Head. 240x240 px. Slice 77 of 155.
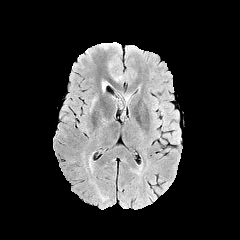
FLAIR MR image.
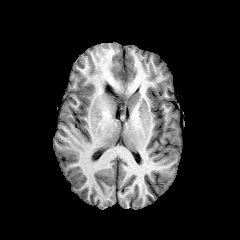
Same slice, T1-weighted MR image.
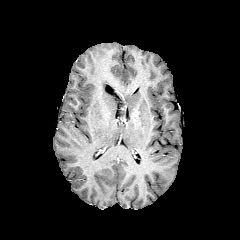
Same slice, post-contrast T1-weighted MR image.
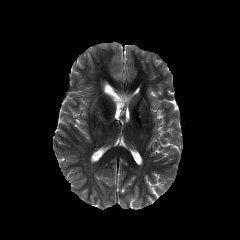
T2-weighted MRI.
{"edema": ["rect(101, 81, 110, 91)", "rect(116, 93, 131, 107)"]}